FLAIR MRI.
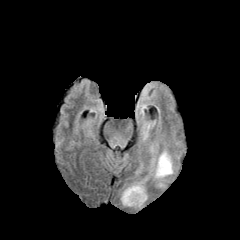
T1-weighted MR image.
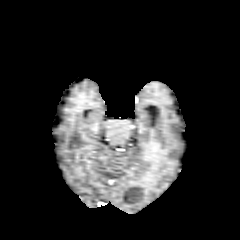
Post-contrast T1-weighted magnetic resonance.
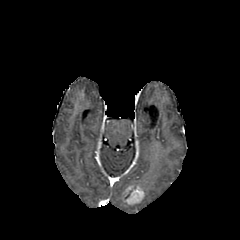
T2-weighted MRI.
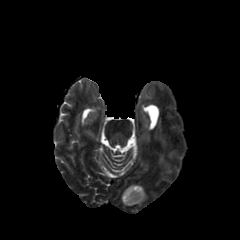
Head
{"edema": ["left=156, top=153, right=172, bottom=177"], "enhancing_tumor": ["left=121, top=182, right=145, bottom=205"]}